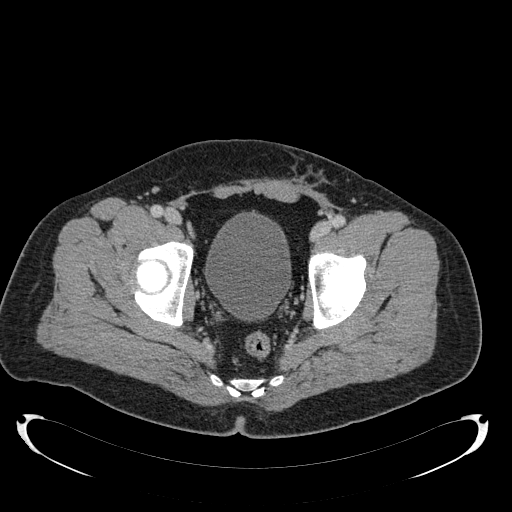
CT, 512x512 px

Urinary bladder: left=205, top=212, right=290, bottom=320.